Field of view 240 mm wide, 1.00 mm slice spacing
FLAIR MR.
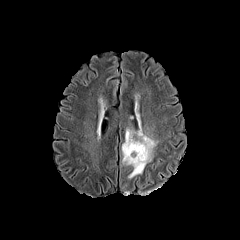
T1-weighted MR image.
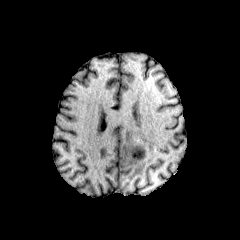
Post-contrast T1-weighted magnetic resonance.
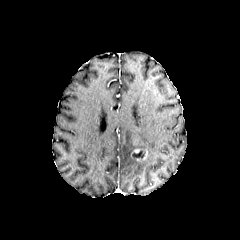
T2-weighted MR.
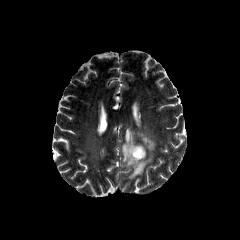
The edema lies within rect(122, 112, 158, 178). The non-enhancing tumor core is at rect(131, 149, 145, 159).